Image width 38 mm | MRI | Hippocampus

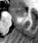

The anterior hippocampus is at (12, 8, 27, 17).